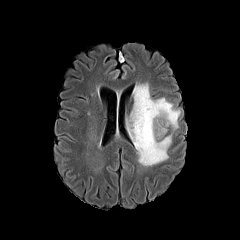
FLAIR MRI.
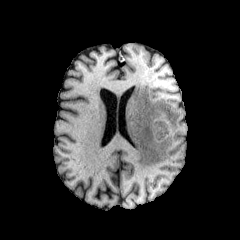
T1-weighted MR.
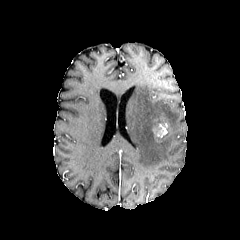
Post-contrast T1-weighted MR.
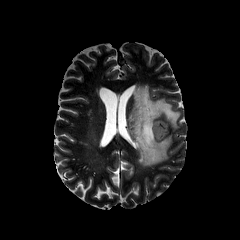
T2-weighted MRI.
Brain
edema:
  - box=[127, 84, 179, 166]
non-enhancing_tumor_core:
  - box=[153, 116, 173, 142]
enhancing_tumor:
  - box=[153, 123, 167, 137]